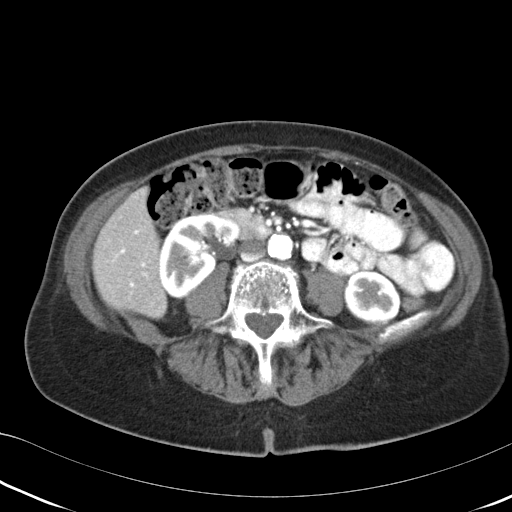

CT. Image size 512x512.
The pancreas is located at {"x1": 223, "y1": 208, "x2": 271, "y2": 241}.